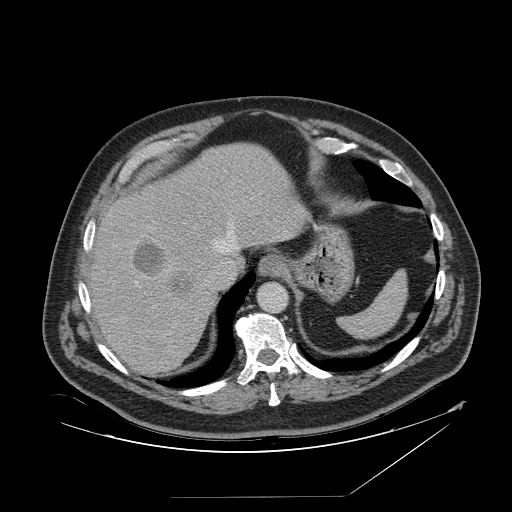 Abdomen. CT slice.
Spleen = bbox=[338, 272, 407, 338].